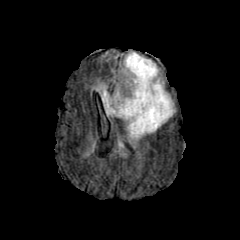
FLAIR magnetic resonance.
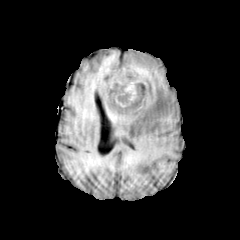
T1-weighted MR image.
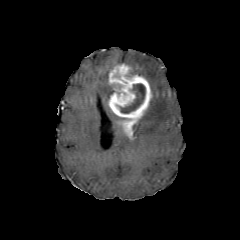
Post-contrast T1-weighted MRI.
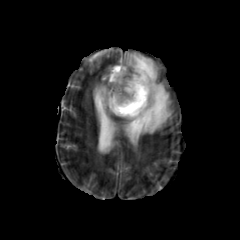
Same slice, T2-weighted MRI.
Brain
<segmentation>
  <non-enhancing_tumor_core>left=119, top=83, right=145, bottom=113</non-enhancing_tumor_core>
  <enhancing_tumor>left=108, top=63, right=151, bottom=121</enhancing_tumor>
  <edema>left=95, top=83, right=115, bottom=116; left=123, top=51, right=174, bottom=139</edema>
</segmentation>